Slice index 68
FLAIR MRI.
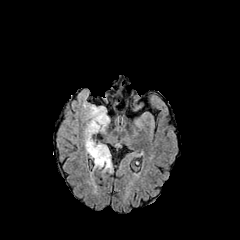
T1-weighted MR.
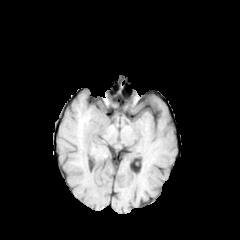
Post-contrast T1-weighted MR.
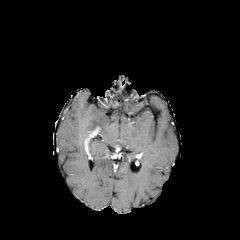
T2-weighted MRI.
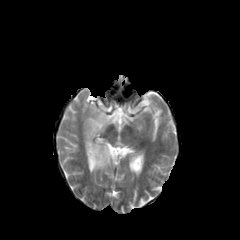
Segmented structures:
• edema: <box>82,100,112,172</box>